Image width 240 mm, Slice 75 of 155
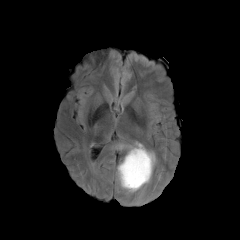
FLAIR magnetic resonance.
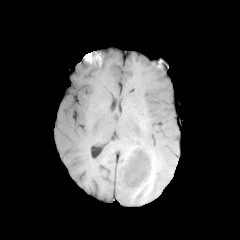
T1-weighted magnetic resonance.
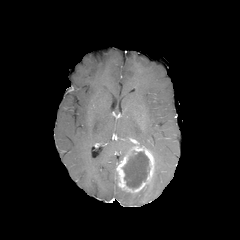
Post-contrast T1-weighted MRI.
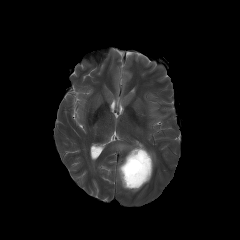
T2-weighted MRI.
Findings:
• non-enhancing tumor core: rect(122, 151, 149, 189)
• enhancing tumor: rect(116, 146, 154, 192)